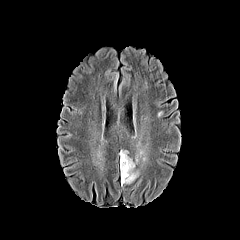
FLAIR MR.
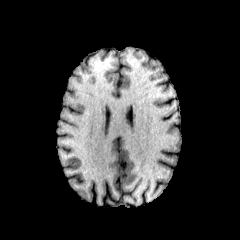
T1-weighted MR image of the same slice.
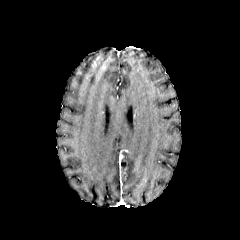
Same slice, post-contrast T1-weighted MRI.
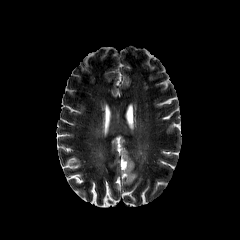
Same slice, T2-weighted MRI.
240x240 px
Enhancing tumor: box=[120, 154, 127, 179].
Edema: box=[121, 150, 139, 184].